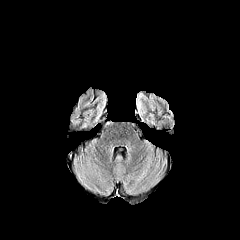
FLAIR magnetic resonance.
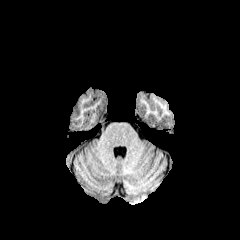
T1-weighted MR.
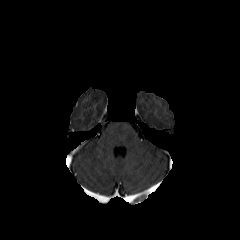
Post-contrast T1-weighted MR.
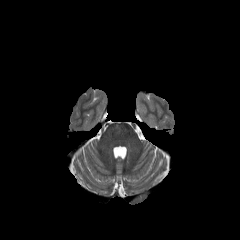
Same slice, T2-weighted magnetic resonance.
Edema = rect(139, 92, 146, 117); rect(145, 113, 155, 124).